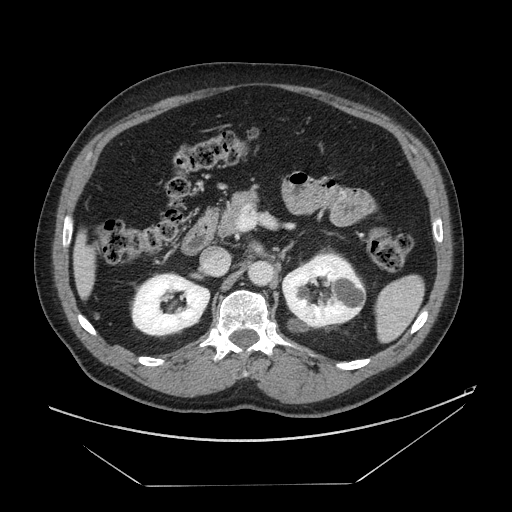

Abdomen. CT slice.

The pancreas is located at region(211, 191, 258, 236).